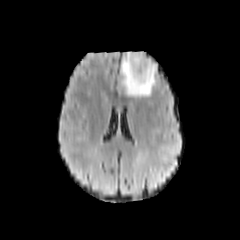
FLAIR MR.
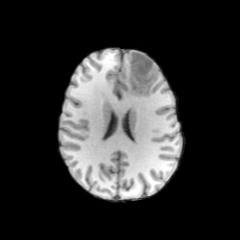
T1-weighted MR of the same slice.
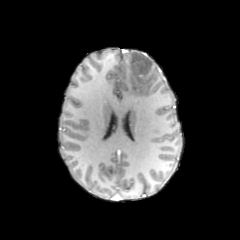
Post-contrast T1-weighted MR image.
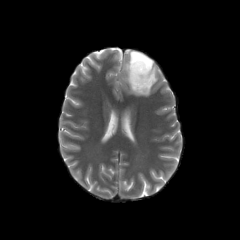
T2-weighted MR image.
Brain
Segmented structures:
* edema: x1=121 y1=51 x2=143 y2=95, x1=148 y1=58 x2=155 y2=75
* non-enhancing tumor core: x1=130 y1=53 x2=155 y2=94